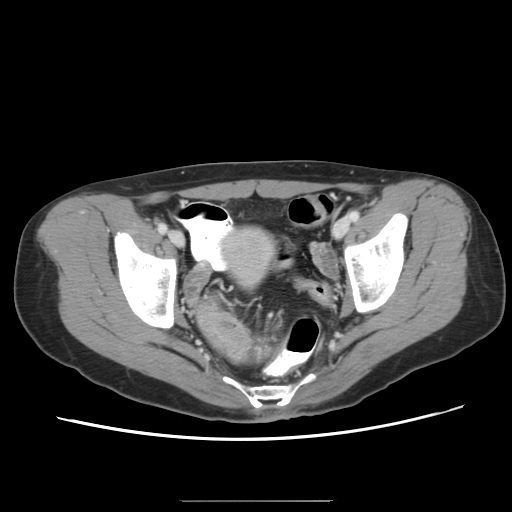 CT slice

The colon tumor is bounded by rect(196, 302, 250, 363).